CT image; Field of view 344 mm wide, 1.00 mm slice spacing; 512x512 px; Slice index 191 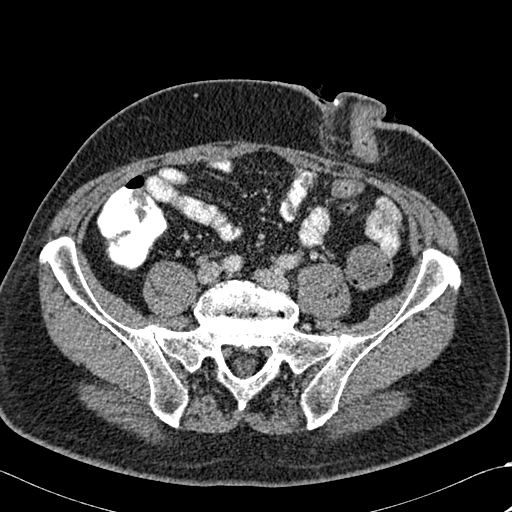
The bone lies within bbox(40, 237, 459, 429).